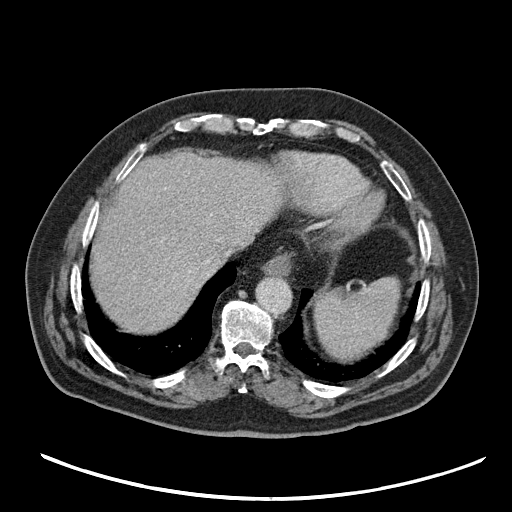

Image size 512x512. CT slice. Abdomen. * spleen: [x1=315, y1=279, x2=399, y2=359]